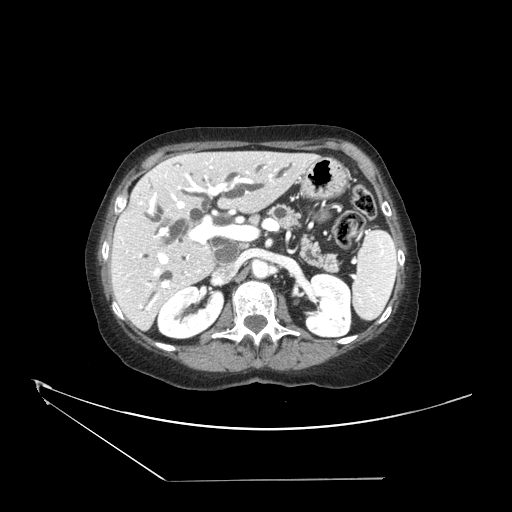

CT scan slice

Findings:
- pancreas: x1=300, y1=235, x2=337, y2=270; x1=269, y1=205, x2=298, y2=228